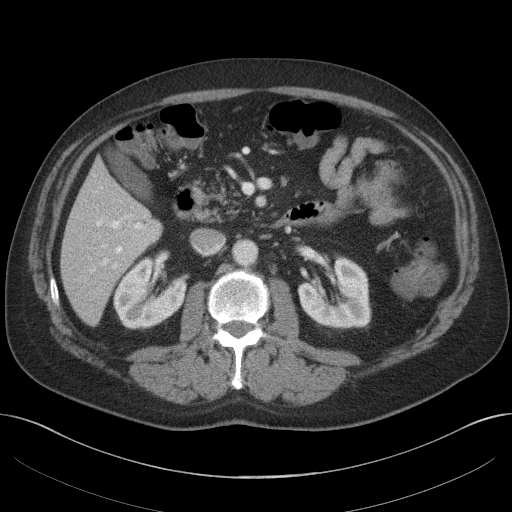
CT.
Liver: bounding box [60,159,158,324].
Kidney: bounding box [299,259,368,326], [115,260,184,327].